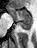
Medial temporal lobe | Magnetic resonance
The anterior hippocampus appears at 6:7:31:20. The posterior hippocampus is at 18:21:31:29.